CT scan slice, Field of view 438 mm wide, 0.70 mm slice spacing, Slice index 136 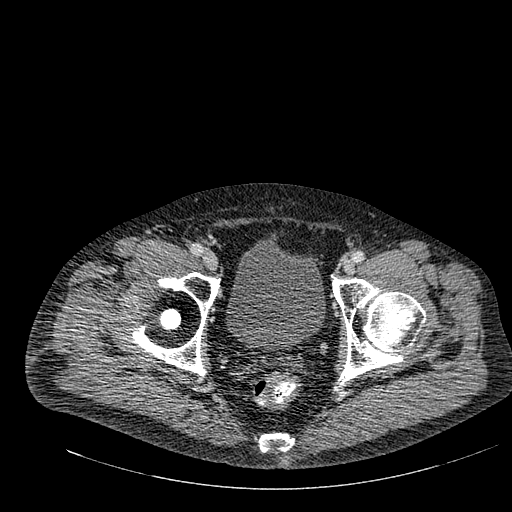

urinary bladder: 226,237,325,350